Head
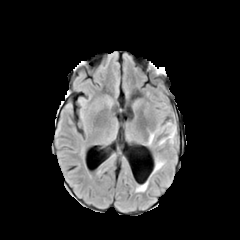
FLAIR magnetic resonance.
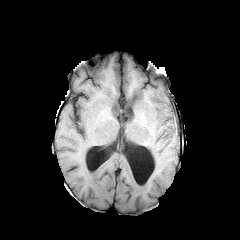
Same slice, T1-weighted magnetic resonance.
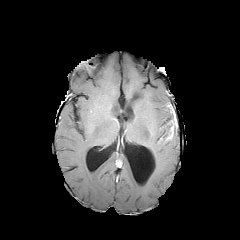
Same slice, post-contrast T1-weighted magnetic resonance.
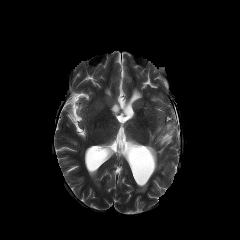
Same slice, T2-weighted magnetic resonance.
edema:
  - bbox=[158, 126, 176, 146]
  - bbox=[153, 154, 165, 173]
  - bbox=[148, 121, 171, 146]
  - bbox=[135, 180, 148, 192]
enhancing_tumor:
  - bbox=[165, 124, 174, 140]